Computed tomography | Image width 393 mm | Slice 44/93
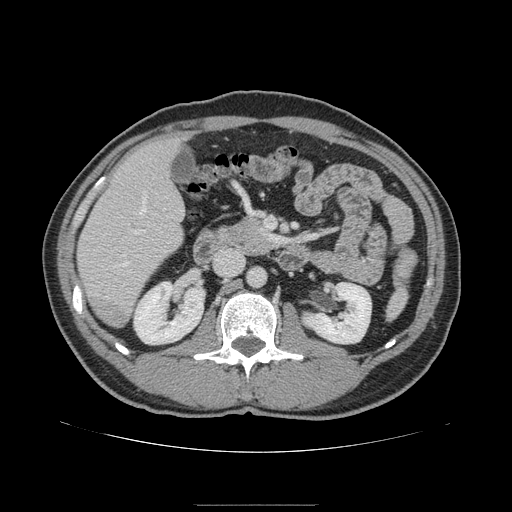
pancreas: [213,217,279,256]